Image size 240x240. Head.
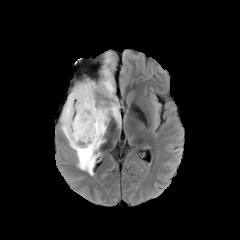
FLAIR MR image.
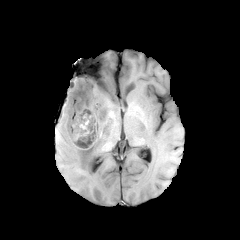
T1-weighted MR image.
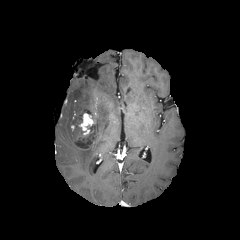
Post-contrast T1-weighted MR of the same slice.
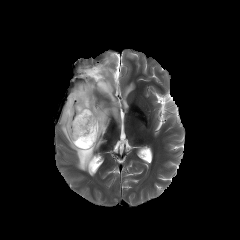
Same slice, T2-weighted MR.
Edema at (x1=60, y1=62, x2=120, y2=175).
Non-enhancing tumor core at (x1=80, y1=88, x2=87, y2=98), (x1=70, y1=98, x2=99, y2=148).
Enhancing tumor at (x1=78, y1=113, x2=95, y2=135).